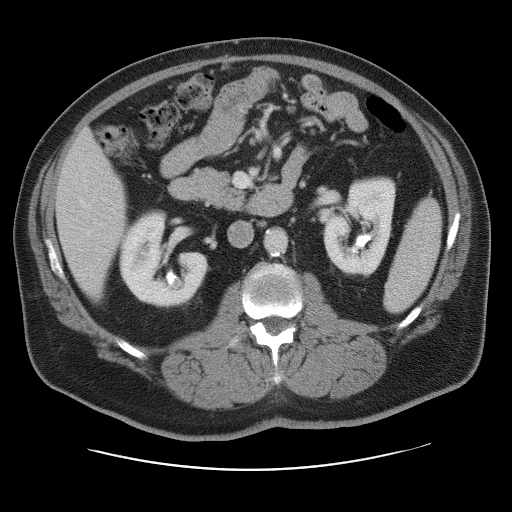
512x512; CT image; Liver

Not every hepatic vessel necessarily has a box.
{
  "hepatic_vessel": [
    "box(235, 174, 249, 186)",
    "box(87, 231, 88, 233)",
    "box(82, 202, 84, 205)"
  ]
}